FLAIR MRI.
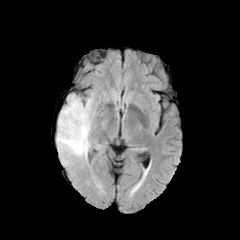
T1-weighted magnetic resonance.
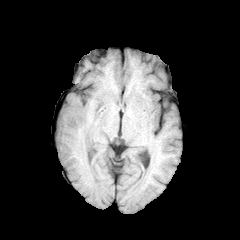
Post-contrast T1-weighted MR image.
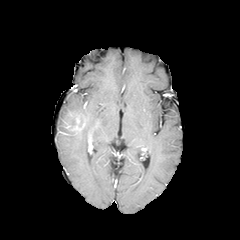
T2-weighted MRI.
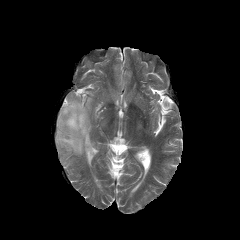
Head | 240x240 px
The edema is bounded by box=[56, 92, 97, 167]. The enhancing tumor is at box=[65, 113, 86, 131].